Computed tomography 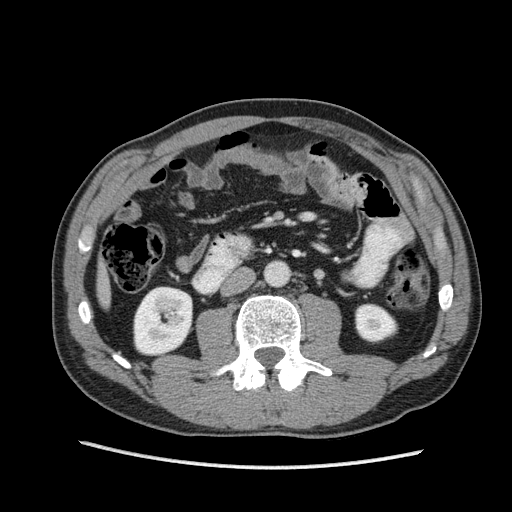
The liver is located at region(96, 267, 110, 308). 2 kidney regions are located at region(134, 287, 191, 353); region(356, 305, 394, 340).